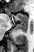
34x52 | MR image | Hippocampus
Posterior hippocampus — (x1=15, y1=22, x2=27, y2=33).
Anterior hippocampus — (x1=10, y1=12, x2=27, y2=21).